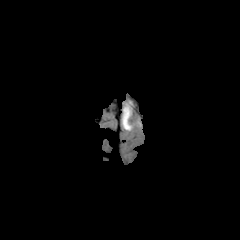
FLAIR magnetic resonance.
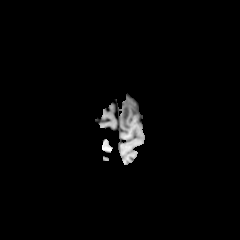
T1-weighted magnetic resonance of the same slice.
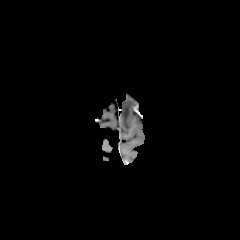
Post-contrast T1-weighted MR image.
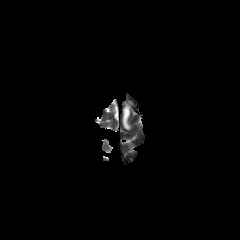
Same slice, T2-weighted magnetic resonance.
Image size 240x240. Brain.
Findings:
* edema: left=122, top=104, right=131, bottom=130